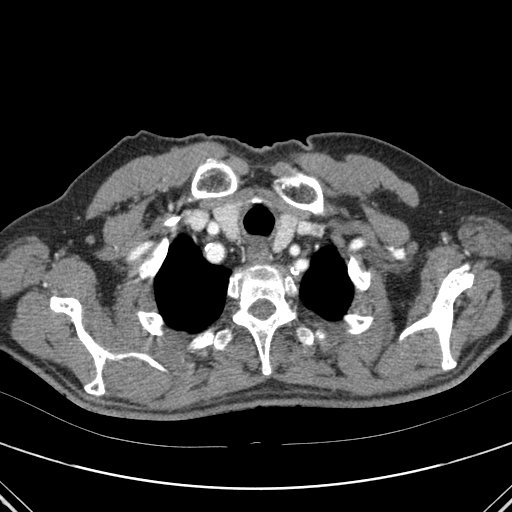

Thorax; CT
13 bone regions are bounded by [159,216,180,231], [50,296,122,395], [344,314,372,333], [130,352,164,370], [276,173,323,213], [228,265,298,374], [137,311,162,335], [189,330,231,349], [399,264,473,370], [297,328,324,345], [348,256,370,290], [191,161,237,198], [138,238,168,277]. 2 lung regions appear at [154,235,230,332], [300,246,353,320].